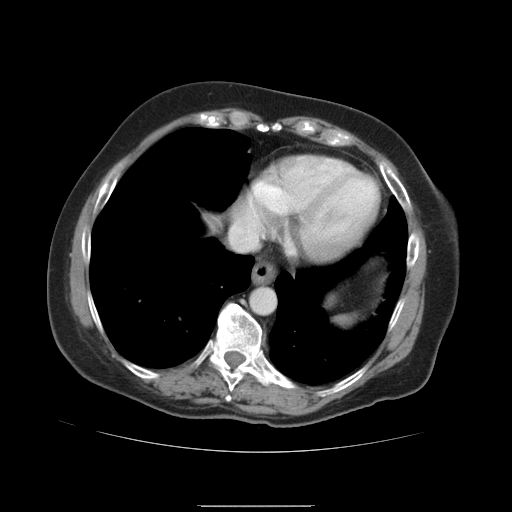 512x512 px; CT image

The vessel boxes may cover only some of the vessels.
hepatic vessel: bbox=[230, 222, 260, 250]